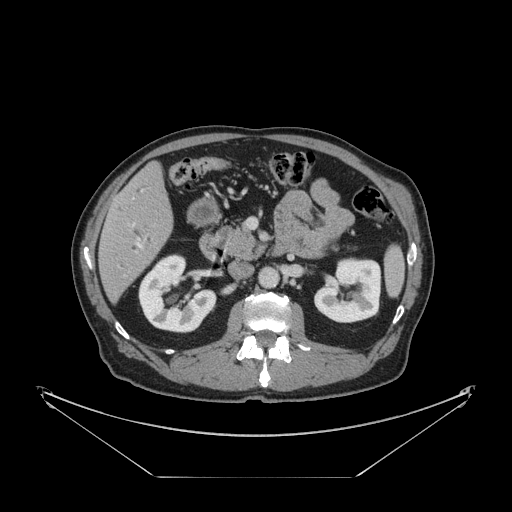
CT; Liver
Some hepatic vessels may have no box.
Hepatic vessel — region(134, 238, 141, 247); region(135, 251, 136, 252); region(129, 223, 133, 227).